Head
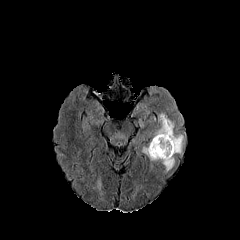
FLAIR magnetic resonance.
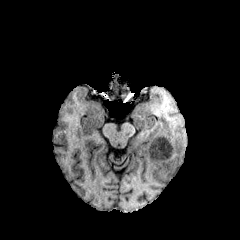
T1-weighted MRI.
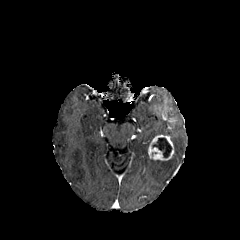
Same slice, post-contrast T1-weighted MRI.
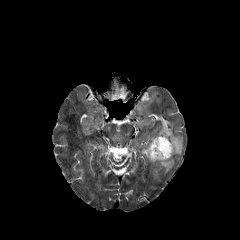
Same slice, T2-weighted MRI.
The enhancing tumor appears at x1=147, y1=135, x2=174, y2=161. 2 edema regions are located at x1=160, y1=158, x2=174, y2=173; x1=153, y1=113, x2=184, y2=155. The non-enhancing tumor core is located at x1=152, y1=137, x2=171, y2=158.